FLAIR MR image.
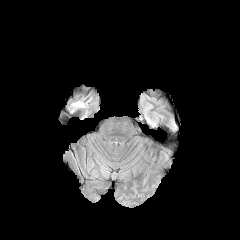
T1-weighted MRI.
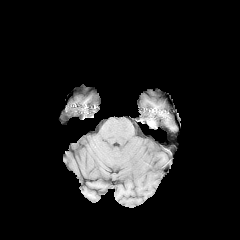
Post-contrast T1-weighted MRI.
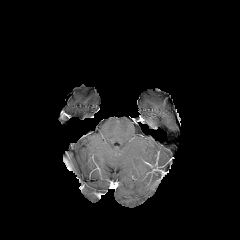
T2-weighted MR.
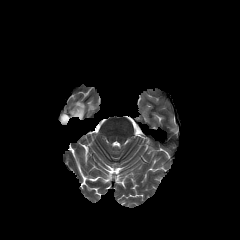
240x240 px. Brain.
<segmentation>
  <edema><bbox>71, 100, 88, 113</bbox></edema>
</segmentation>